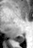
MR | Hippocampus
posterior_hippocampus:
  - rect(12, 36, 24, 42)